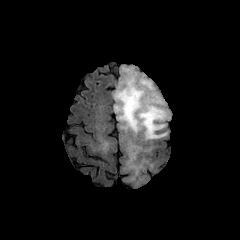
FLAIR MRI.
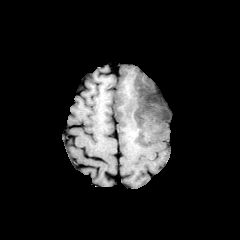
T1-weighted magnetic resonance.
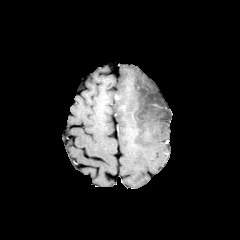
Post-contrast T1-weighted MR.
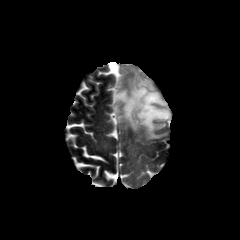
T2-weighted MR of the same slice.
Head
<segmentation>
  <non-enhancing_tumor_core>x1=134, y1=74, x2=169, y2=123; x1=116, y1=81, x2=133, y2=99</non-enhancing_tumor_core>
  <edema>x1=112, y1=66, x2=171, y2=150</edema>
</segmentation>